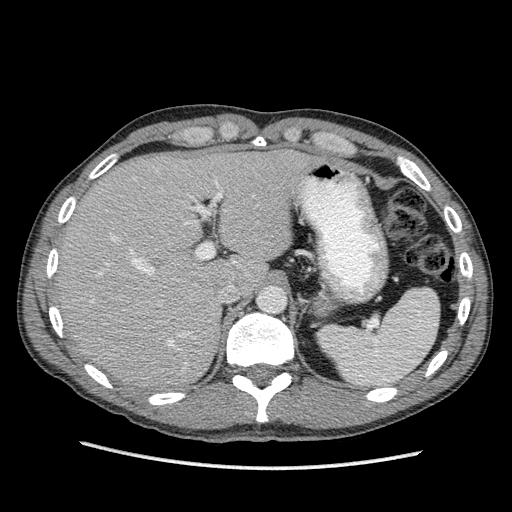
CT image, 512x512
Liver at 54,148,327,392.